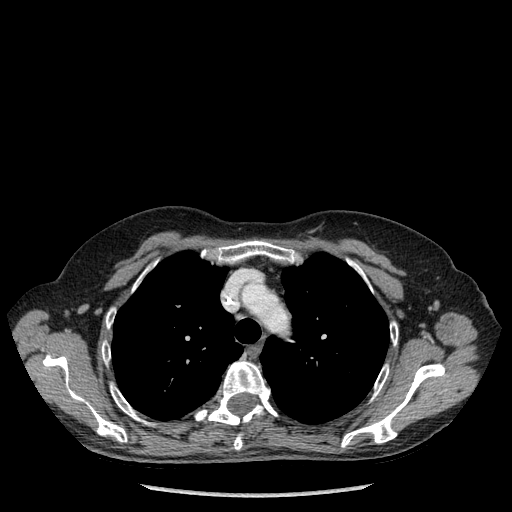 Thorax. CT scan slice.

Lung at 260, 252, 389, 424; 111, 250, 260, 420.
Bone at 201, 240, 300, 263; 347, 259, 372, 291; 42, 354, 127, 441; 110, 383, 152, 424; 195, 361, 277, 425; 234, 434, 242, 449; 341, 364, 445, 447; 390, 321, 398, 345; 371, 364, 388, 400; 106, 308, 115, 328; 101, 341, 110, 364; 132, 268, 148, 292.